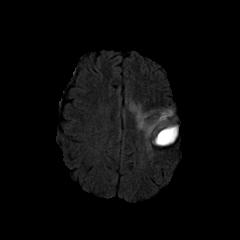
FLAIR MR.
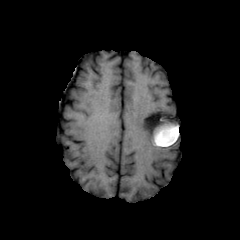
T1-weighted MR image.
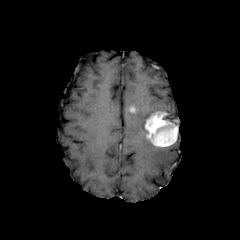
Post-contrast T1-weighted MRI.
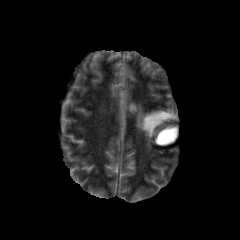
T2-weighted MR of the same slice.
Head, Image size 240x240
Edema: box=[125, 97, 157, 153]; box=[158, 107, 175, 116].
Non-enhancing tumor core: box=[164, 112, 178, 127].
Enhancing tumor: box=[144, 111, 177, 145].